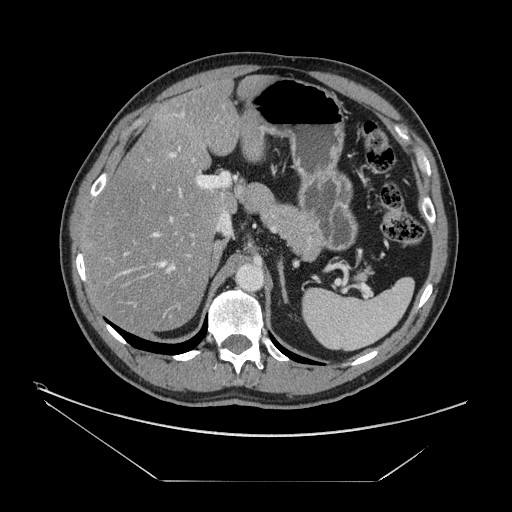

Computed tomography; 512x512
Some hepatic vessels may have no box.
Hepatic vessel = <box>171,153,174,156</box>, <box>155,234,157,235</box>, <box>160,263,164,265</box>, <box>167,266,174,270</box>.